Image width 445 mm, Computed tomography

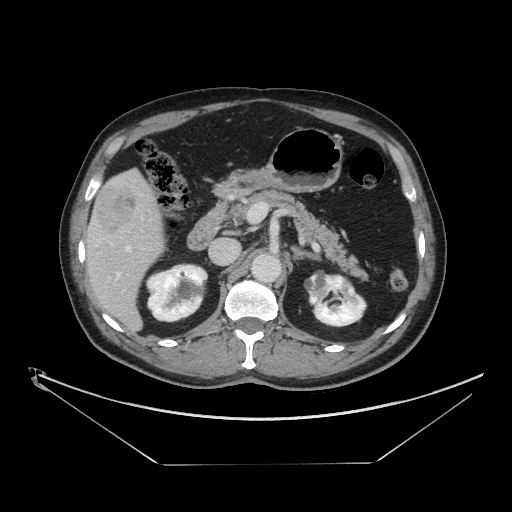

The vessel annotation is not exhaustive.
hepatic vessel: box(126, 246, 130, 250); box(117, 272, 119, 277) | liver tumor: box(93, 182, 137, 234)